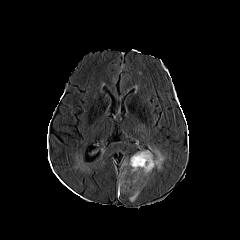
FLAIR magnetic resonance.
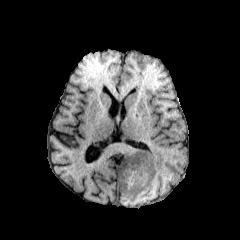
T1-weighted MR.
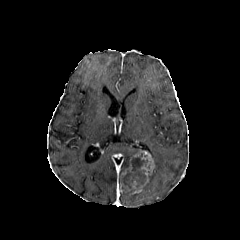
Post-contrast T1-weighted magnetic resonance of the same slice.
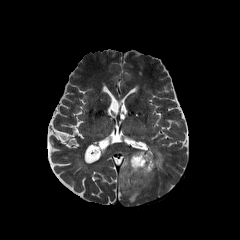
Same slice, T2-weighted MRI.
Brain
enhancing_tumor:
  - x1=120 y1=150 x2=154 y2=194
edema:
  - x1=147 y1=144 x2=166 y2=172
  - x1=129 y1=194 x2=138 y2=202
non-enhancing_tumor_core:
  - x1=122 y1=157 x2=156 y2=191